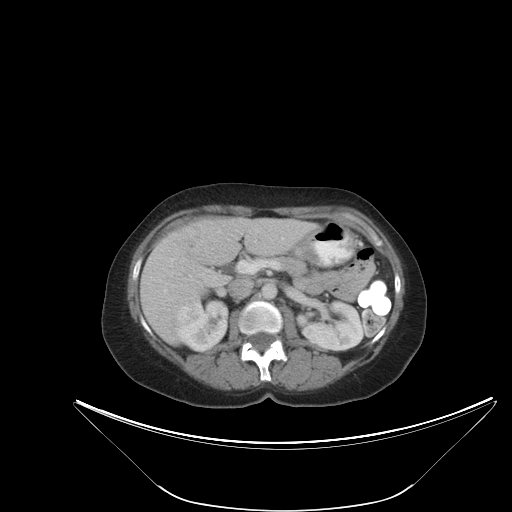 CT image; Image size 512x512; Abdomen
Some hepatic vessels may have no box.
{
  "liver_tumor": [
    "(left=186, top=228, right=199, bottom=247)"
  ]
}